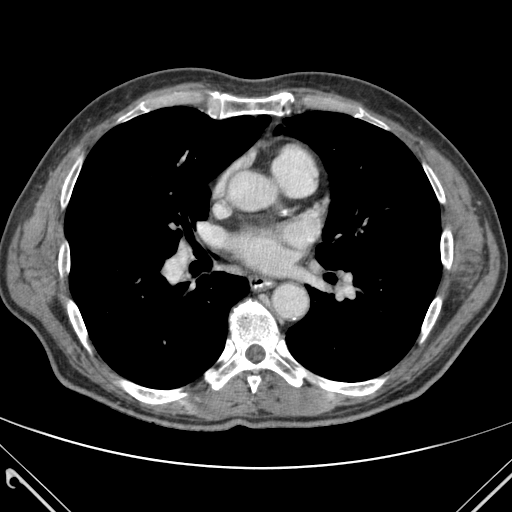
Chest, CT image
bone: 329,103,387,128; 422,298,441,340; 118,102,152,120; 441,231,452,268; 319,378,384,395; 202,91,302,117; 58,238,69,277; 424,166,444,202; 61,159,81,206; 205,300,306,389; 121,381,186,403; 68,301,89,349; 248,371,260,392 | lung: 64,106,270,388; 274,111,441,381